512x512 px, CT image

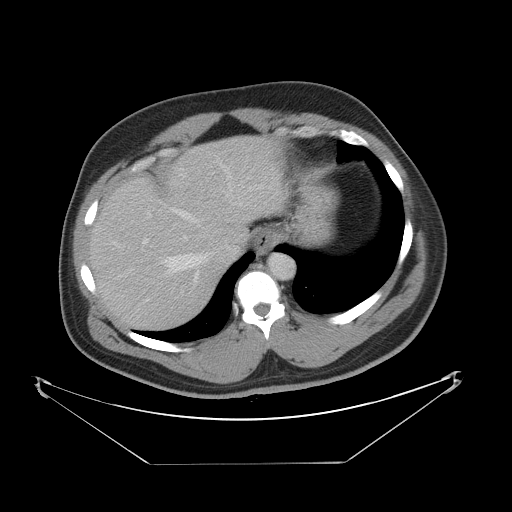
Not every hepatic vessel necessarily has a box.
The liver tumor is bounded by (169, 163, 185, 184). 3 hepatic vessel regions are bounded by (164, 225, 237, 271), (174, 210, 177, 211), (179, 211, 195, 220).